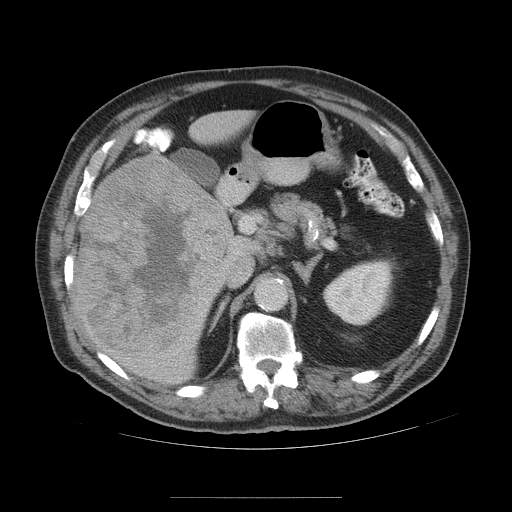
CT | Abdomen
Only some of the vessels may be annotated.
Annotated regions:
* liver tumor: region(76, 155, 231, 353)